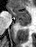
Medial temporal lobe. MRI slice. The anterior hippocampus lies within box=[7, 7, 30, 20]. The posterior hippocampus appears at box=[16, 21, 30, 25].